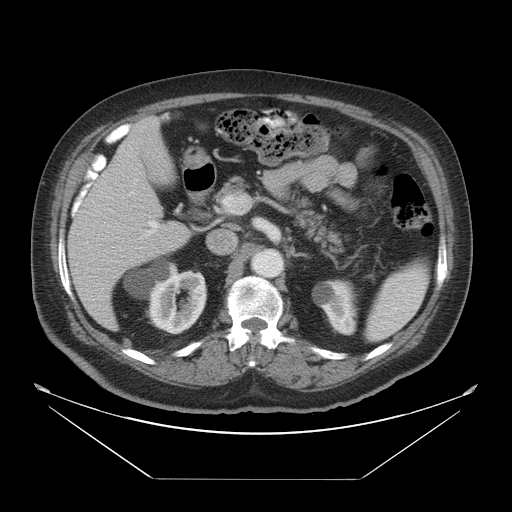
CT slice
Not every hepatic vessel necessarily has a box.
{
  "hepatic_vessel": [
    "[129,191,134,195]",
    "[209,230,229,252]",
    "[144,221,158,236]",
    "[223,197,240,211]"
  ]
}